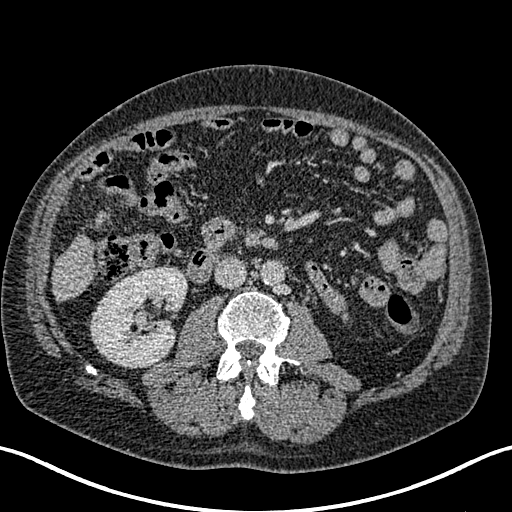 Liver; Computed tomography

<segmentation>
  <liver>(95, 212, 109, 227), (52, 234, 94, 302)</liver>
  <kidney>(91, 267, 186, 367)</kidney>
</segmentation>